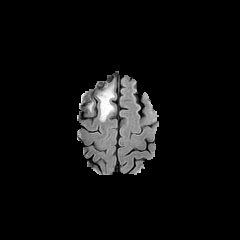
FLAIR MR.
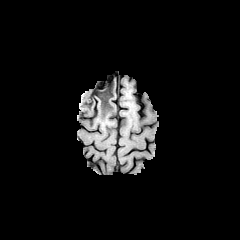
T1-weighted MR image.
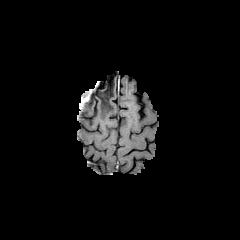
Same slice, post-contrast T1-weighted magnetic resonance.
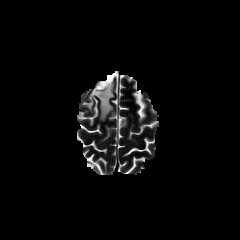
Same slice, T2-weighted MR image.
Head; 240x240
Findings:
- edema: (x1=108, y1=86, x2=114, y2=101), (x1=94, y1=81, x2=113, y2=95), (x1=80, y1=90, x2=113, y2=121)
- non-enhancing tumor core: (x1=96, y1=83, x2=113, y2=111)